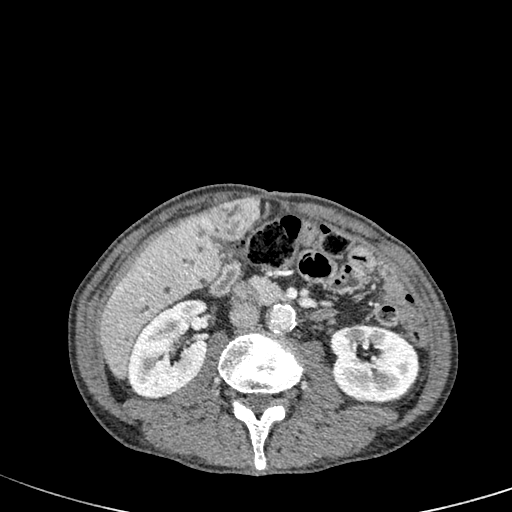 CT scan slice.

2 kidney regions are bounded by x1=128 y1=301 x2=207 y2=397, x1=331 y1=326 x2=417 y2=401. The liver lies within x1=100 y1=209 x2=221 y2=379. The liver lesion lies within x1=200 y1=197 x2=259 y2=240.